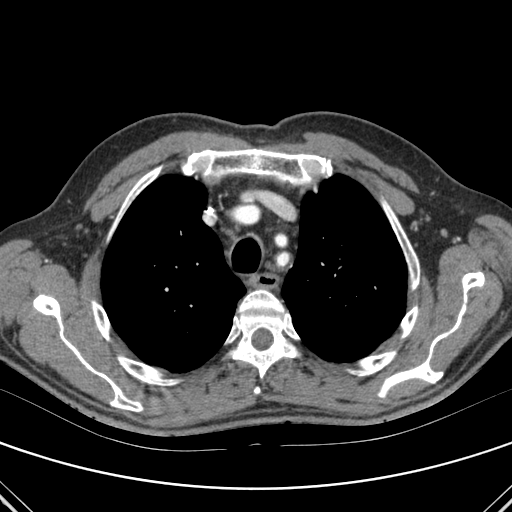
CT, Thorax

Bone at <box>382,198,419,289</box>, <box>117,356,175,385</box>, <box>33,294,143,411</box>, <box>378,272,484,397</box>, <box>401,306,418,337</box>, <box>111,166,162,234</box>, <box>91,301,109,340</box>, <box>226,289,299,377</box>, <box>182,149,332,184</box>, <box>349,351,396,375</box>.
Lung at <box>281,174,406,362</box>, <box>101,175,245,372</box>.